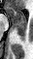 MRI slice
Posterior hippocampus at (14,27,26,40).
Anterior hippocampus at (7,7,26,26).